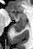
MRI slice
Segmented structures:
• posterior hippocampus: <box>12,22,25,31</box>
• anterior hippocampus: <box>7,11,25,21</box>